CT image

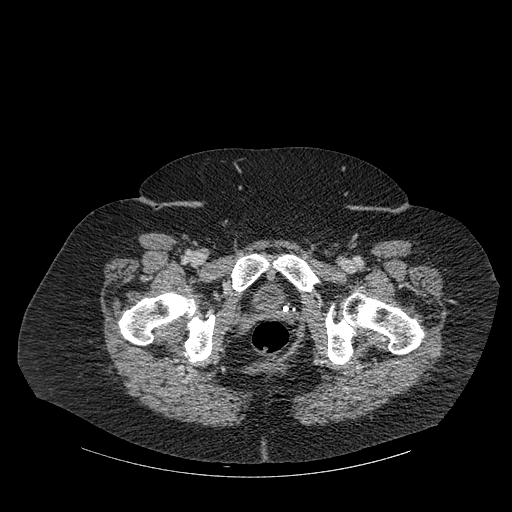
4 bone regions are bounded by 231,254,268,291; 325,293,423,364; 118,292,215,362; 273,255,319,291.